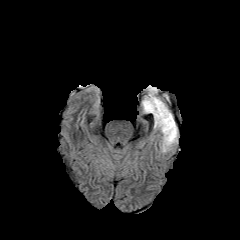
FLAIR magnetic resonance.
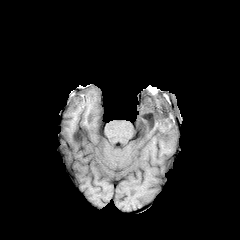
T1-weighted magnetic resonance of the same slice.
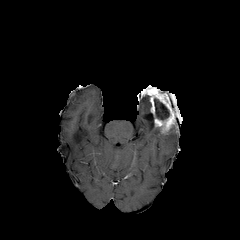
Post-contrast T1-weighted MR.
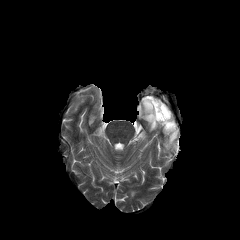
T2-weighted MR.
Head.
edema:
  - (left=141, top=96, right=150, bottom=113)
  - (left=153, top=126, right=178, bottom=152)
enhancing_tumor:
  - (left=142, top=89, right=176, bottom=133)
non-enhancing_tumor_core:
  - (left=148, top=88, right=167, bottom=97)
  - (left=143, top=94, right=151, bottom=107)
  - (left=154, top=99, right=169, bottom=119)